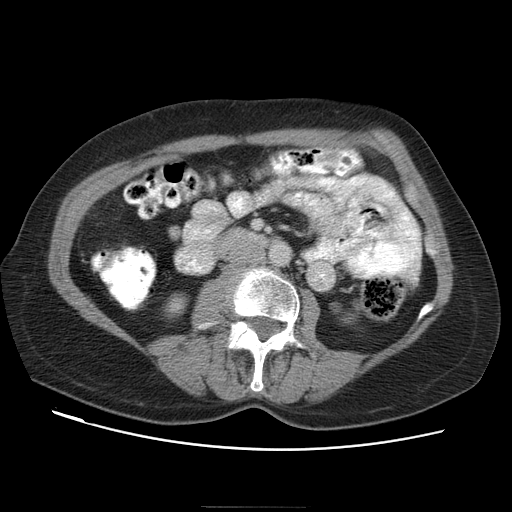 Computed tomography, Abdomen
pancreas: bbox(210, 227, 256, 261)